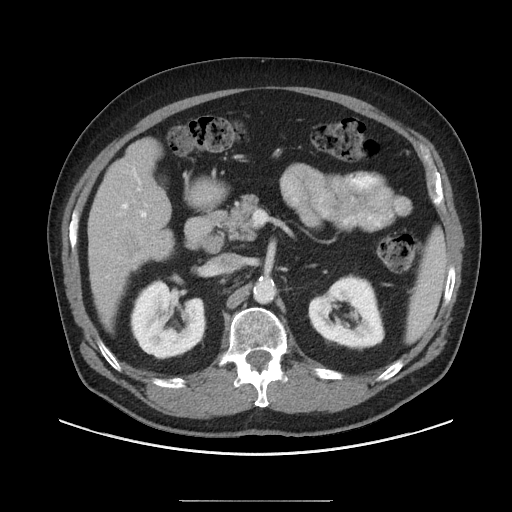

CT image. 512x512. Liver.

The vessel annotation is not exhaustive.
Annotated regions:
- liver tumor: 118, 229, 142, 255
- hepatic vessel: 135, 173, 136, 177; 133, 169, 134, 171; 141, 212, 145, 216; 138, 188, 140, 190; 123, 204, 126, 207